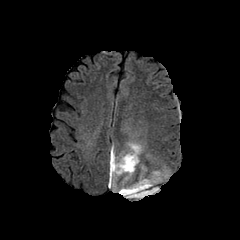
FLAIR magnetic resonance.
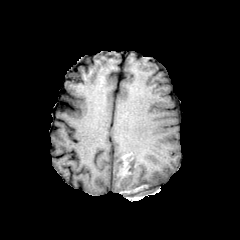
T1-weighted MR image.
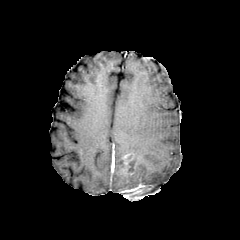
Same slice, post-contrast T1-weighted MR.
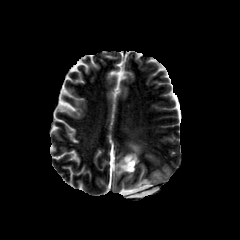
T2-weighted MRI.
non-enhancing_tumor_core:
  - 130, 182, 151, 199
  - 121, 154, 132, 172
edema:
  - 108, 142, 161, 191
enhancing_tumor:
  - 111, 153, 114, 173
  - 121, 183, 144, 197